CT image. Liver.

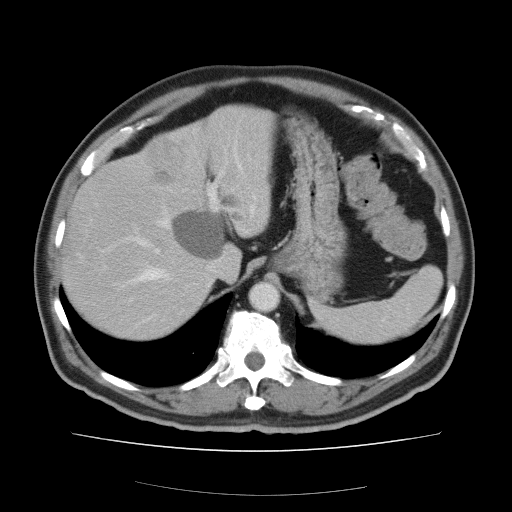
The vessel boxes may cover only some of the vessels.
The liver tumor appears at region(148, 143, 183, 183). 6 hepatic vessel regions are bounded by region(156, 206, 169, 228); region(103, 246, 113, 251); region(233, 145, 237, 160); region(207, 172, 222, 210); region(135, 266, 167, 280); region(123, 230, 158, 252).